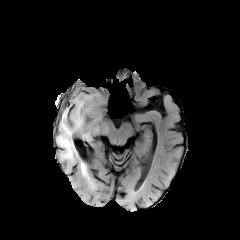
FLAIR MRI.
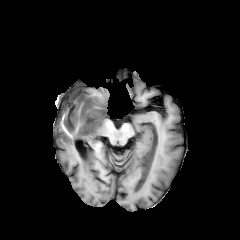
T1-weighted MRI.
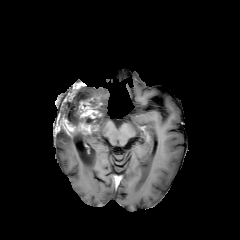
Post-contrast T1-weighted MR.
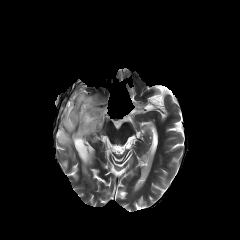
T2-weighted magnetic resonance of the same slice.
Head
2 non-enhancing tumor core regions are bounded by x1=54 y1=84 x2=90 y2=131, x1=80 y1=114 x2=99 y2=127. 4 edema regions are bounded by x1=62 y1=99 x2=77 y2=115, x1=76 y1=86 x2=101 y2=111, x1=68 y1=110 x2=81 y2=126, x1=56 y1=132 x2=94 y2=187. 3 enhancing tumor regions are located at x1=58 y1=118 x2=75 y2=134, x1=79 y1=98 x2=98 y2=118, x1=78 y1=122 x2=95 y2=133.